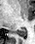 MRI
posterior_hippocampus:
  - [x1=12, y1=28, x2=26, y2=36]